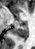 35x49 px. MRI slice. posterior_hippocampus:
  - <box>11,22,28,39</box>